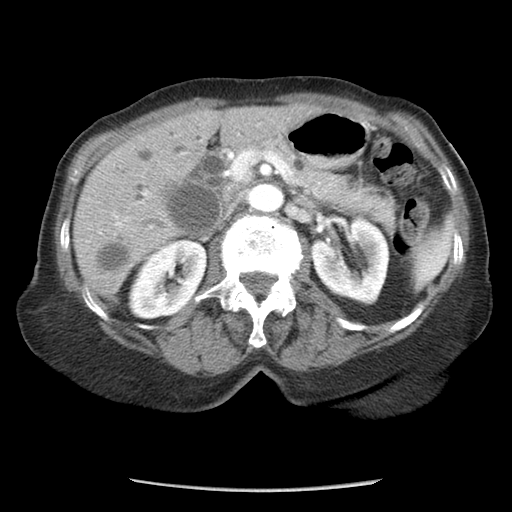
CT image
Annotated regions:
• pancreas: box=[266, 141, 396, 233]